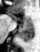

Hippocampus; MR; 40x52 px
{"anterior_hippocampus": ["x1=24, y1=16, x2=31, y2=21", "x1=13, y1=16, x2=16, y2=20"], "posterior_hippocampus": ["x1=19, y1=22, x2=32, y2=41"]}